CT. Image size 512x512.
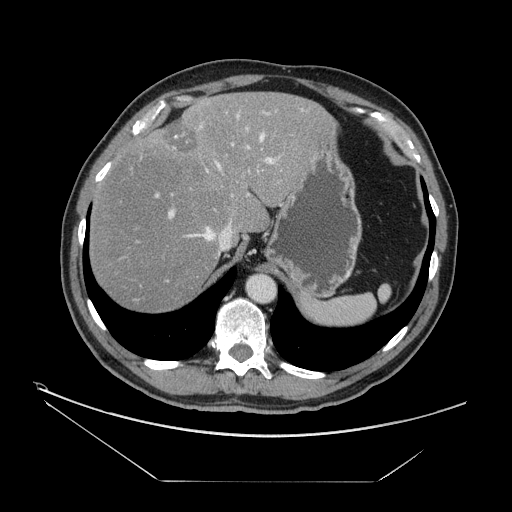 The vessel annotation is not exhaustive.
Hepatic vessel: bounding box bbox(247, 146, 248, 148); bbox(199, 126, 201, 128); bbox(266, 158, 273, 162); bbox(169, 211, 173, 216); bbox(189, 234, 193, 236); bbox(217, 163, 220, 168); bbox(260, 134, 263, 140); bbox(202, 228, 213, 239); bbox(246, 128, 247, 129).
Liver tumor: bounding box bbox(161, 119, 195, 153).